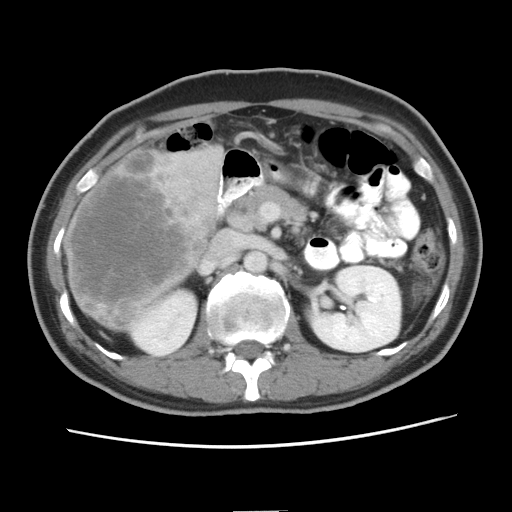 CT slice, Abdomen

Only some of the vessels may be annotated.
Segmented structures:
• liver tumor: [x1=66, y1=150, x2=203, y2=325]
• hepatic vessel: [x1=220, y1=180, x2=220, y2=185]